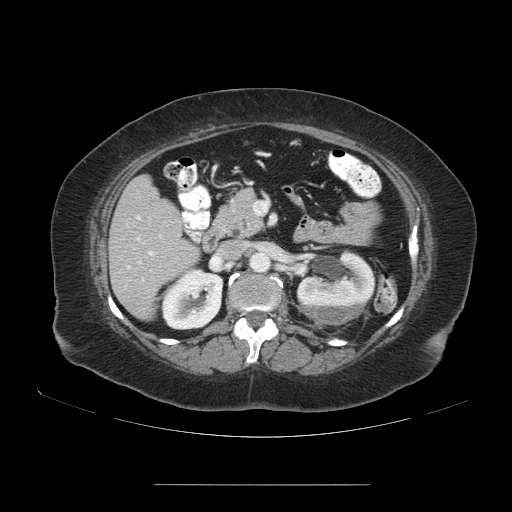
CT | Image size 512x512 | Liver
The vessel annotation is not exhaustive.
3 hepatic vessel regions appear at <bbox>137, 238, 138, 239</bbox>, <bbox>136, 217, 139, 219</bbox>, <bbox>148, 252, 151, 253</bbox>.